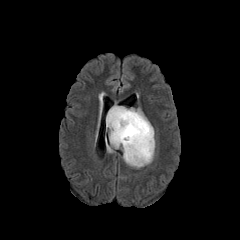
FLAIR MR image.
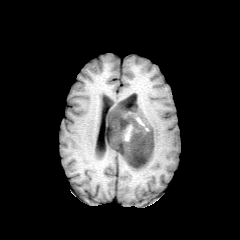
T1-weighted MRI.
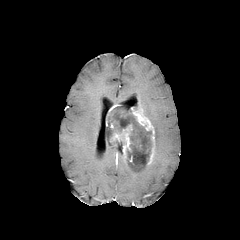
Post-contrast T1-weighted MR.
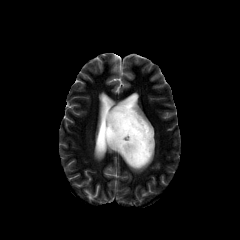
T2-weighted magnetic resonance.
Brain
2 enhancing tumor regions are bounded by <bbox>131, 107, 154, 164</bbox>, <bbox>110, 125, 132, 158</bbox>. The non-enhancing tumor core lies within <bbox>105, 106, 152, 171</bbox>. The edema is bounded by <bbox>105, 134, 115, 153</bbox>.